Slice 98 of 155 | 240x240 px
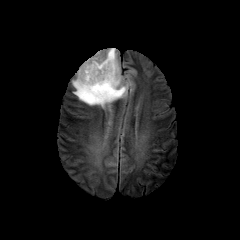
FLAIR MR.
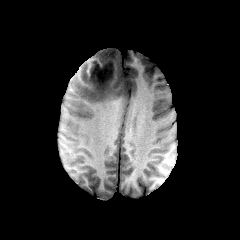
T1-weighted MR image.
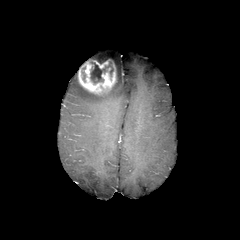
Post-contrast T1-weighted MRI.
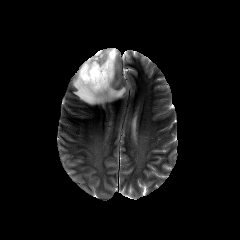
T2-weighted MRI of the same slice.
Edema at bbox=[72, 48, 129, 108].
Non-enhancing tumor core at bbox=[86, 57, 116, 83].
Enhancing tumor at bbox=[78, 62, 115, 94].